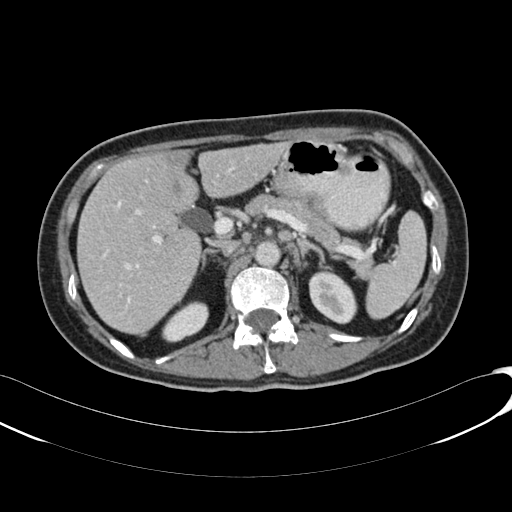 CT image; Abdomen
<segmentation>
  <kidney>bbox=[164, 304, 207, 340]; bbox=[310, 273, 354, 322]</kidney>
  <hepatic_lesion>bbox=[164, 154, 185, 164]</hepatic_lesion>
  <liver>bbox=[76, 150, 200, 331]; bbox=[199, 143, 288, 196]</liver>
</segmentation>